Brain, 240x240 px
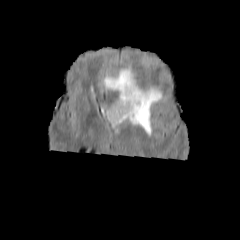
FLAIR MR.
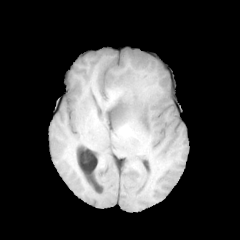
T1-weighted MR.
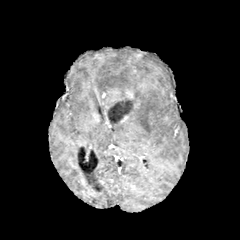
Post-contrast T1-weighted MR of the same slice.
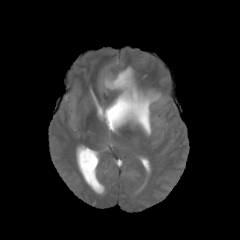
Same slice, T2-weighted magnetic resonance.
The non-enhancing tumor core is bounded by [108, 99, 135, 124]. The edema is at [104, 66, 161, 133]. The enhancing tumor is located at [125, 89, 134, 99].